512x512 px | Field of view 437x437 mm | CT scan slice 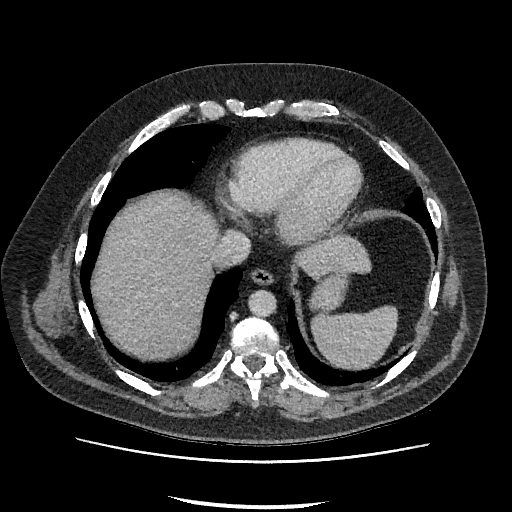 <segmentation>
  <liver>bbox=[298, 238, 369, 278]; bbox=[94, 194, 217, 357]</liver>
</segmentation>